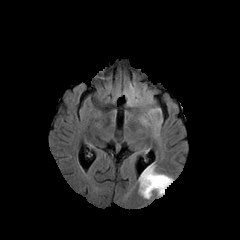
FLAIR magnetic resonance.
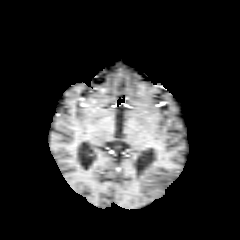
T1-weighted MR of the same slice.
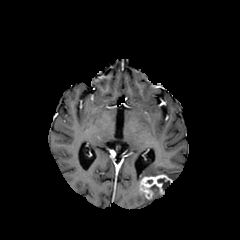
Post-contrast T1-weighted MR.
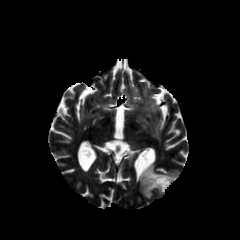
T2-weighted MR image.
Head
Non-enhancing tumor core: l=158, t=179, r=170, b=190.
Enhancing tumor: l=139, t=174, r=172, b=198.
Edema: l=151, t=187, r=164, b=197; l=137, t=161, r=163, b=185.